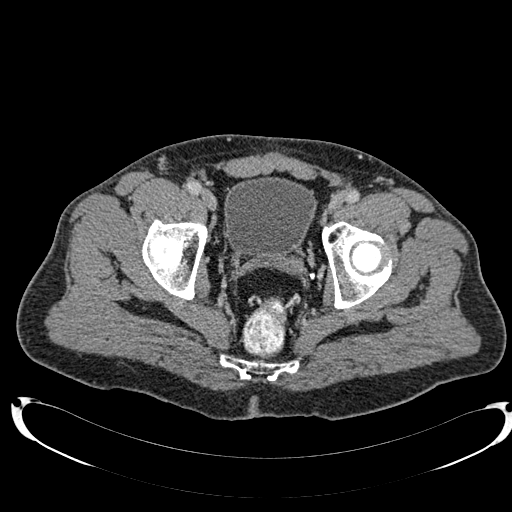
Computed tomography.

Segmented structures:
- urinary bladder: 224 177 317 265